CT slice; Thorax 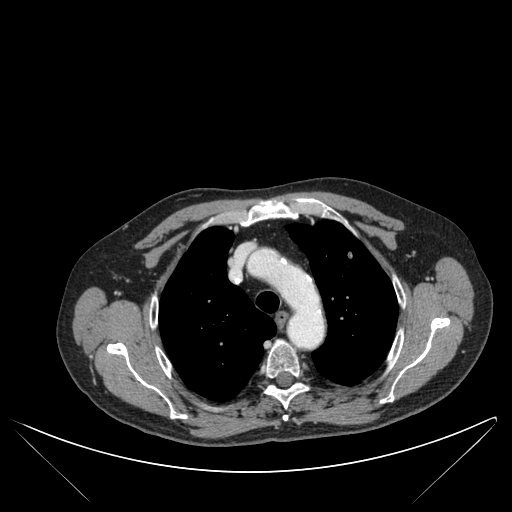
Segmented structures:
- bone: (x1=107, y1=343, x2=186, y2=418), (x1=156, y1=347, x2=171, y2=376), (x1=393, y1=277, x2=404, y2=305), (x1=241, y1=198, x2=330, y2=226), (x1=149, y1=296, x2=157, y2=327), (x1=263, y1=340, x2=299, y2=377), (x1=388, y1=330, x2=403, y2=368), (x1=380, y1=317, x2=449, y2=402), (x1=264, y1=383, x2=308, y2=408)
- lung: (x1=287, y1=221, x2=397, y2=385), (x1=159, y1=227, x2=278, y2=400)